Slice index 421, CT image 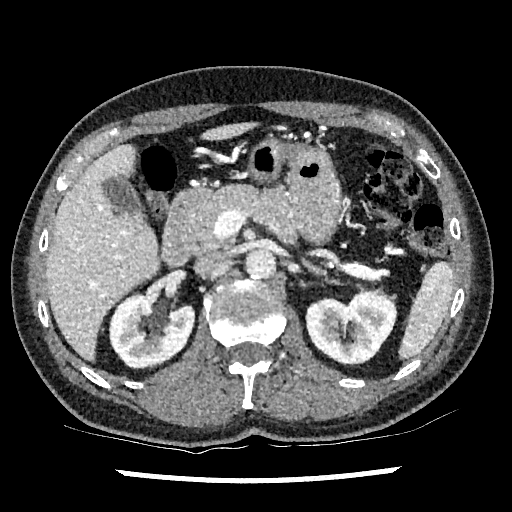
liver: (x1=47, y1=146, x2=160, y2=360), (x1=202, y1=122, x2=255, y2=140) | kidney: (x1=307, y1=293, x2=395, y2=362), (x1=110, y1=291, x2=193, y2=366)